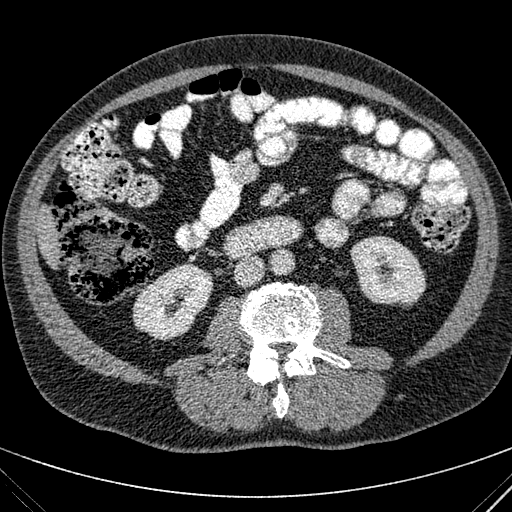
CT slice. - liver: {"x1": 36, "y1": 204, "x2": 58, "y2": 268}
- kidney: {"x1": 133, "y1": 264, "x2": 212, "y2": 339}, {"x1": 350, "y1": 236, "x2": 425, "y2": 303}